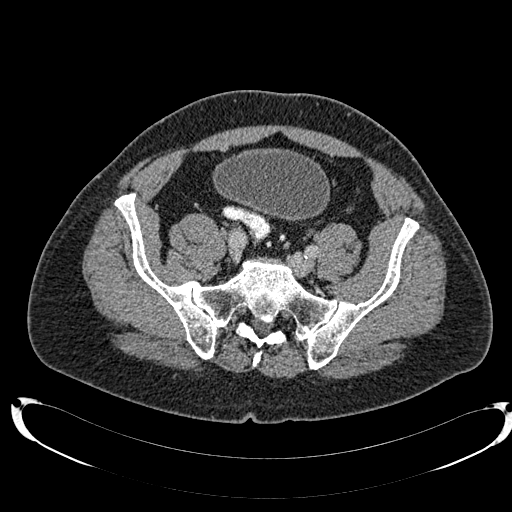

CT slice; 512x512
urinary_bladder:
  - box(215, 149, 329, 218)